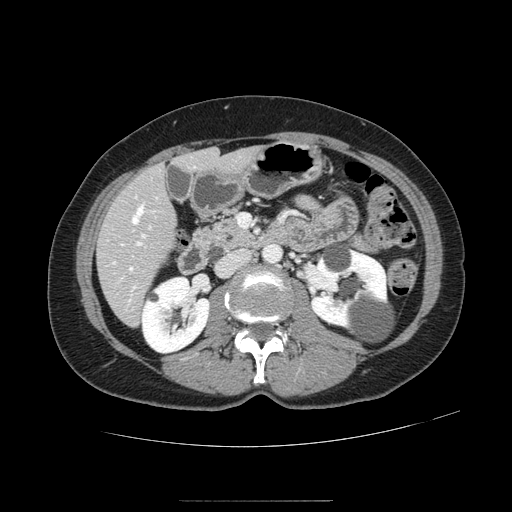 Abdomen. Computed tomography.

pancreatic tumor: <box>206,246,226,263</box> | pancreas: <box>192,216,264,258</box>